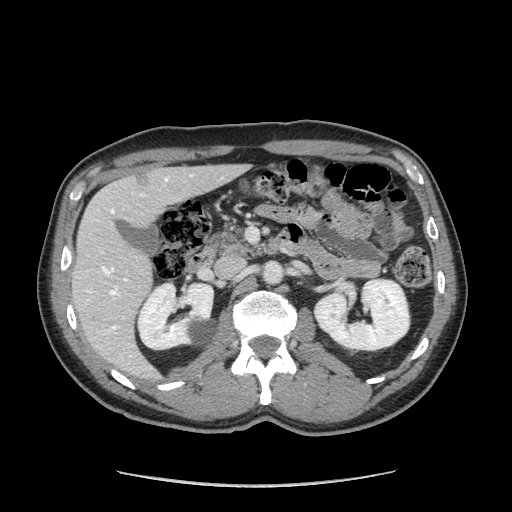

CT slice
pancreas: [219, 226, 255, 255]